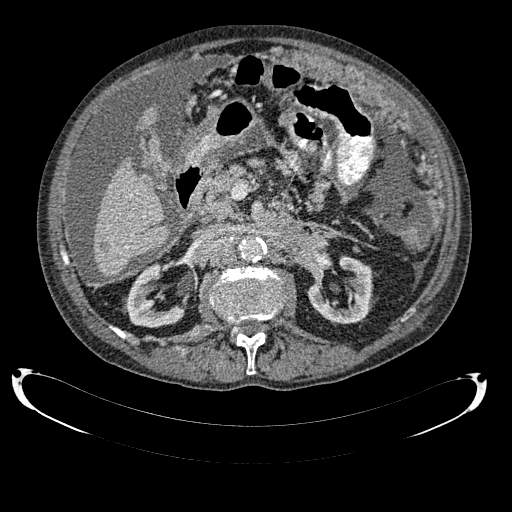

CT, Abdomen
liver_lesion:
  - 99, 243, 108, 251
liver:
  - 93, 157, 168, 277
  - 149, 140, 159, 149
  - 137, 108, 158, 130
kidney:
  - 126, 264, 183, 327
  - 308, 253, 371, 323